Field of view 472x472 mm | Computed tomography

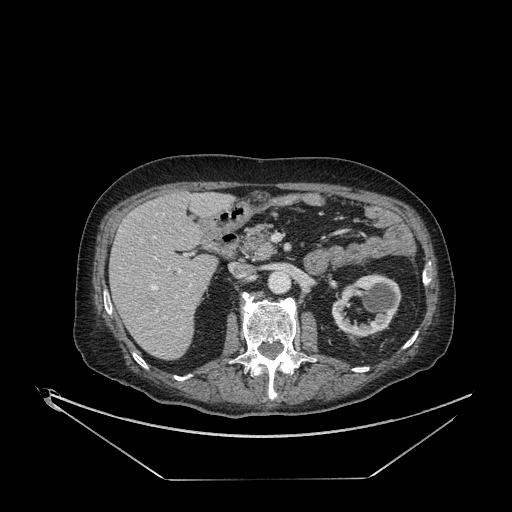 Liver: (110,193,233,359).
Kidney: (332,275,400,336).